CT scan slice | Slice 106 of 122 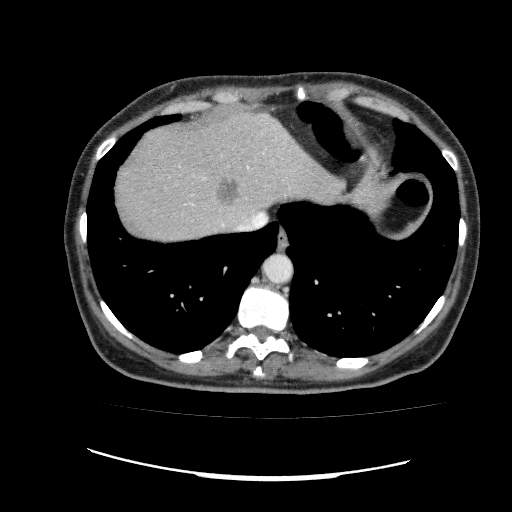

The liver lesion is located at x1=217 y1=178 x2=239 y2=206. The liver is located at x1=115 y1=112 x2=342 y2=243.